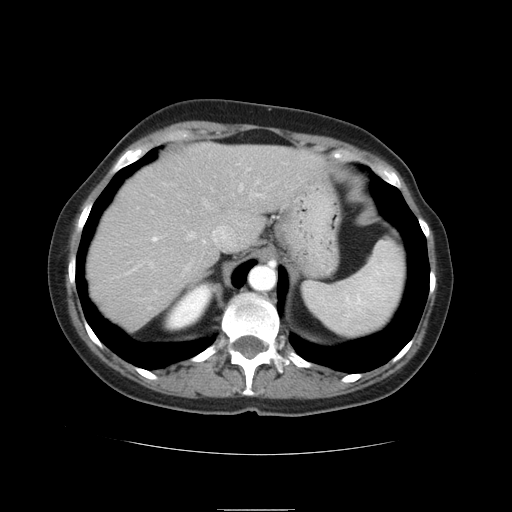

CT scan slice

Spleen: bounding box 302 238 406 336.